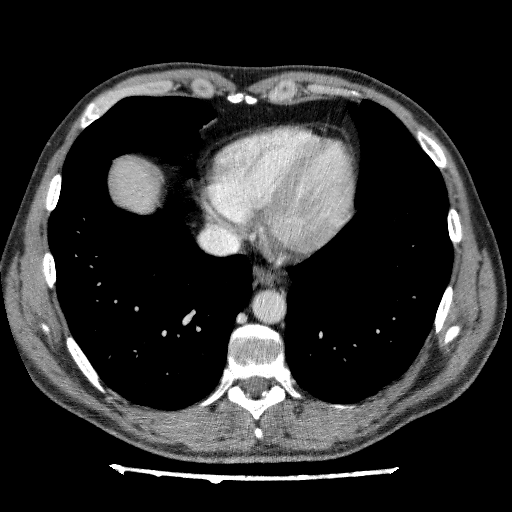
Abdomen, Computed tomography

The liver is located at box(110, 159, 160, 216).